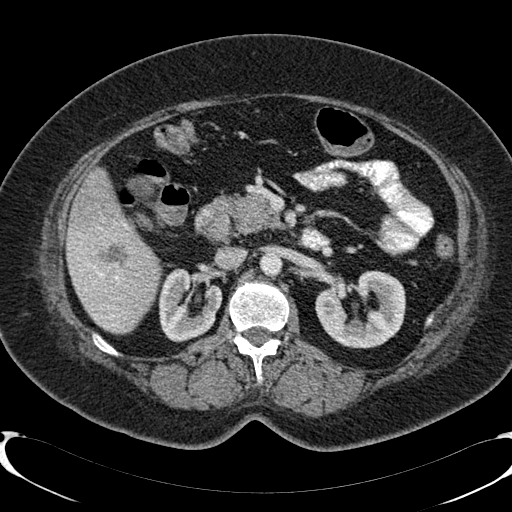 CT scan slice. 512x512 px.

• liver: 67:170:159:332
• kidney: 307:259:404:347, 158:265:221:341
• hepatic lesion: 97:244:128:266, 70:186:96:224